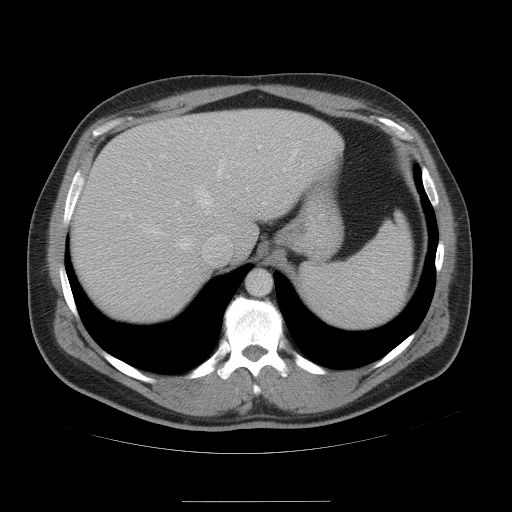
512x512 px, CT scan slice

• spleen: [300,214,410,330]